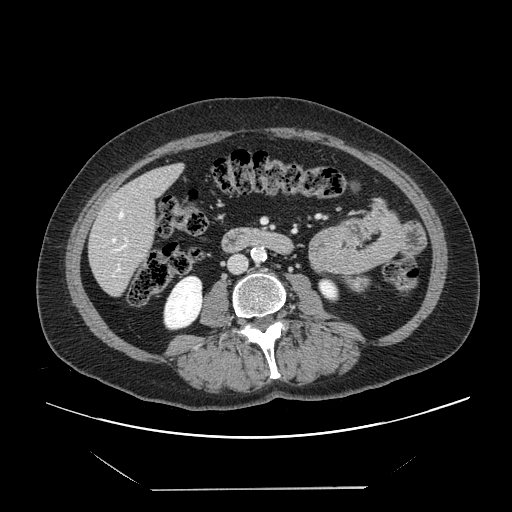
CT scan slice. 512x512. Liver.

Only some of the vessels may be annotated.
{
  "hepatic_vessel": [
    "box(105, 237, 128, 253)",
    "box(112, 263, 121, 276)",
    "box(117, 209, 124, 220)"
  ]
}